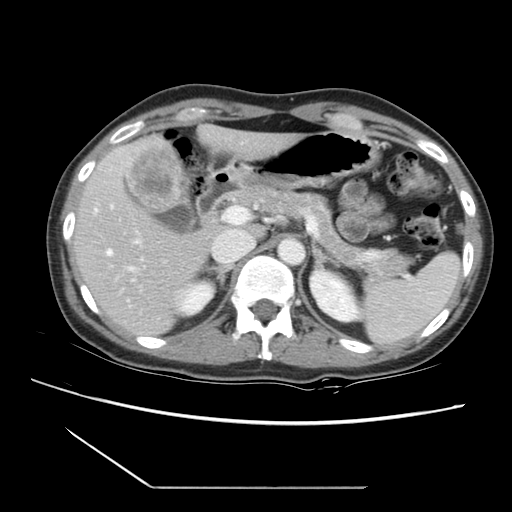

Liver | CT
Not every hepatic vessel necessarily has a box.
liver tumor: (130, 145, 180, 208) | hepatic vessel: (110, 205, 113, 208), (116, 170, 120, 174), (108, 164, 113, 170), (213, 236, 221, 248), (93, 203, 98, 214), (106, 249, 112, 256), (141, 259, 142, 260), (123, 159, 129, 166), (134, 240, 141, 245), (131, 280, 134, 281), (117, 149, 125, 155), (127, 267, 136, 271)